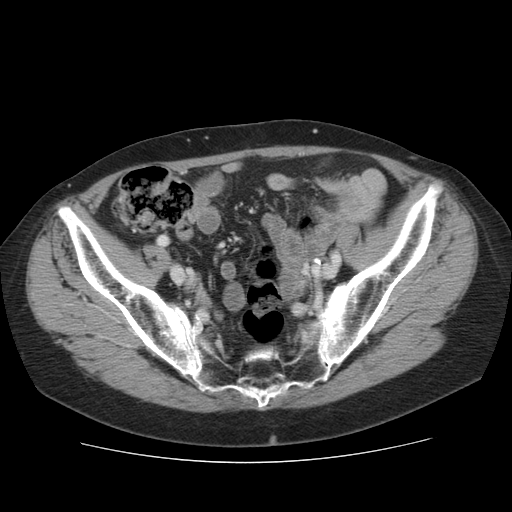
Image size 512x512 | CT scan slice
<segmentation>
  <bone>rect(57, 181, 443, 409)</bone>
</segmentation>